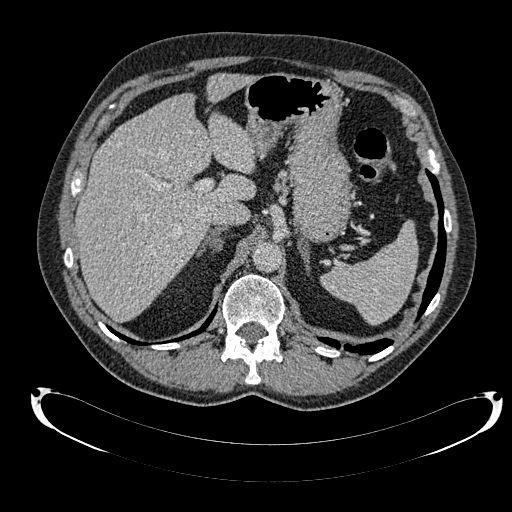

CT slice

2 liver regions are bounded by bbox=[77, 94, 254, 320]; bbox=[207, 74, 249, 103].